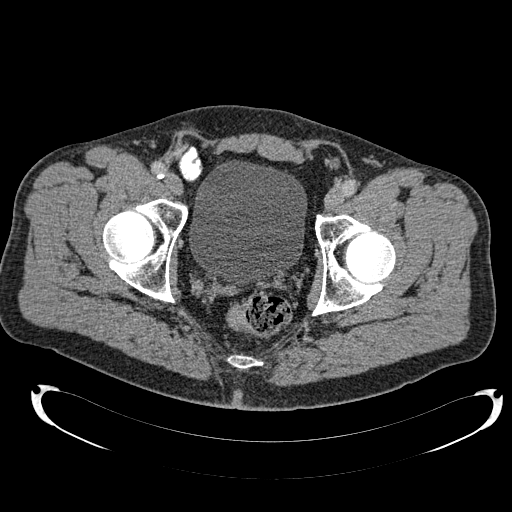
CT
The urinary bladder is bounded by rect(189, 160, 306, 285).